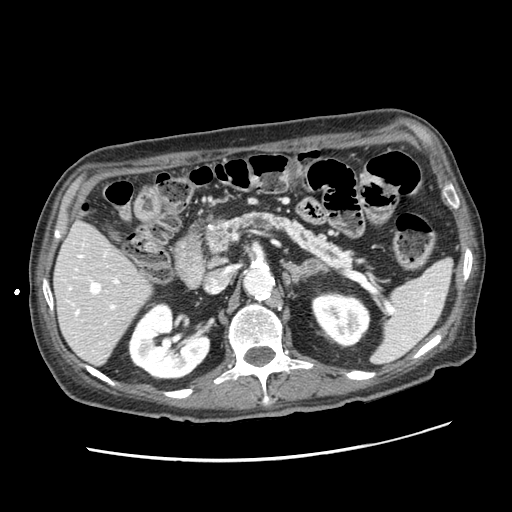
CT slice; Abdomen

The pancreas is located at <box>208,213,351,268</box>. The pancreatic tumor is located at <box>212,228,228,247</box>.